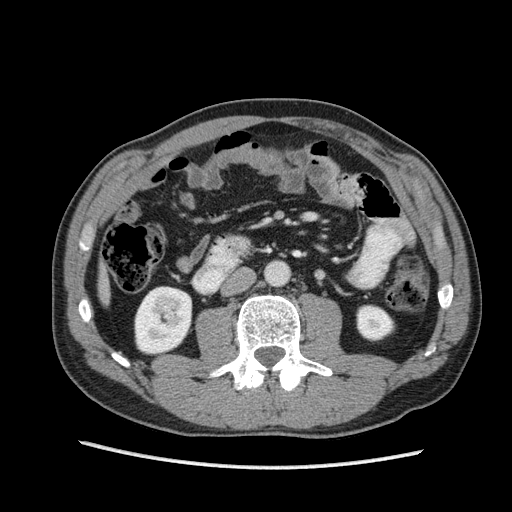

CT slice
The liver is located at box(97, 270, 110, 305). 2 kidney regions are located at box(135, 287, 190, 352); box(358, 306, 391, 338).